CT; Slice 72/120
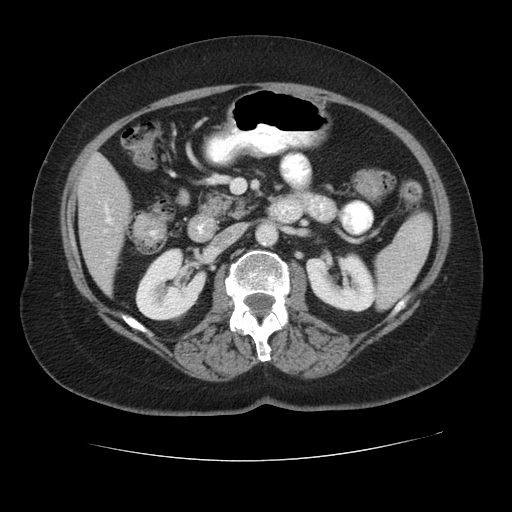 Annotated regions:
• pancreas: (x1=199, y1=191, x2=253, y2=221)